FLAIR MR.
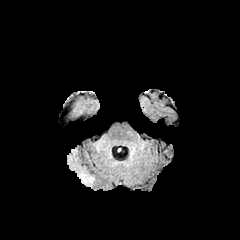
T1-weighted MR.
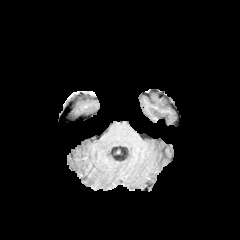
Post-contrast T1-weighted MR image.
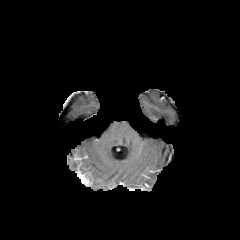
T2-weighted magnetic resonance.
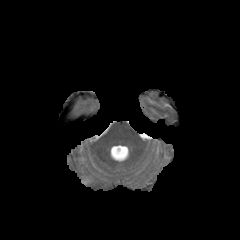
Image size 240x240 | Brain
{"enhancing_tumor": ["l=78, t=172, r=93, b=184"]}